Liver. Image size 512x512. CT image. 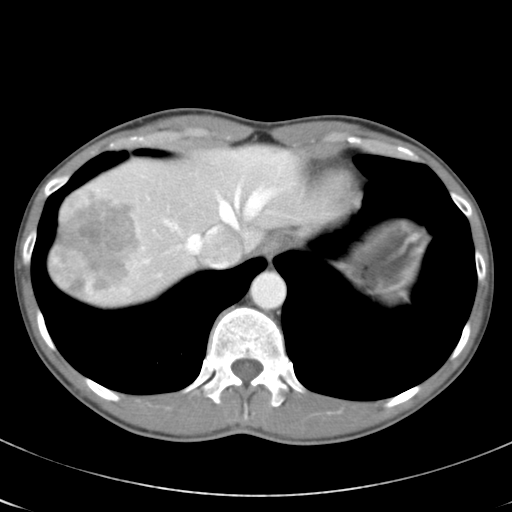

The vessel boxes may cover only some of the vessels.
{"hepatic_vessel": ["(188,234,201,251)", "(220,190,239,226)", "(175,225,176,227)", "(166,221,167,222)", "(246,191,271,215)", "(209,228,216,232)"], "liver_tumor": ["(48,189,142,298)"]}